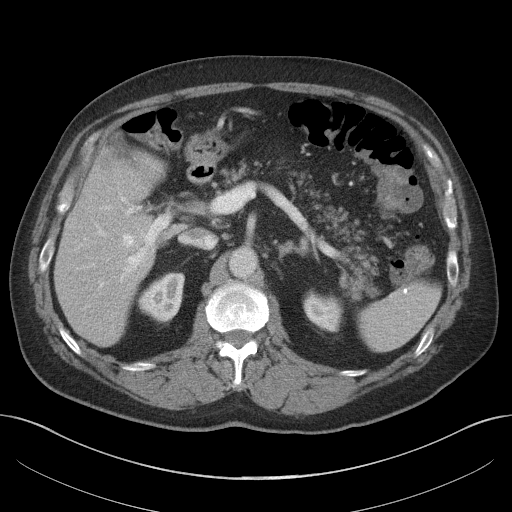

Computed tomography; 512x512 px

<segmentation>
  <liver_lesion>left=100, top=158, right=113, bottom=169</liver_lesion>
  <kidney>left=140, top=274, right=183, bottom=319; left=305, top=297, right=337, bottom=329</kidney>
  <liver>left=56, top=144, right=163, bottom=344</liver>
</segmentation>